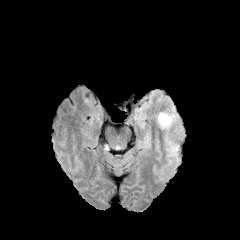
FLAIR MR.
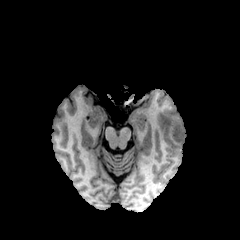
T1-weighted MRI.
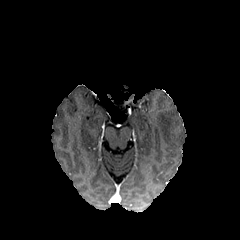
Post-contrast T1-weighted MR image of the same slice.
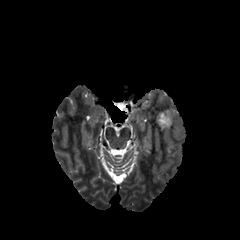
T2-weighted MRI of the same slice.
240x240 px.
Edema at bbox(157, 112, 171, 128).